FLAIR magnetic resonance.
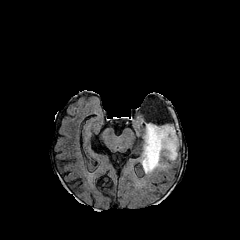
T1-weighted MR.
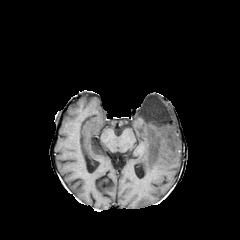
Post-contrast T1-weighted MRI.
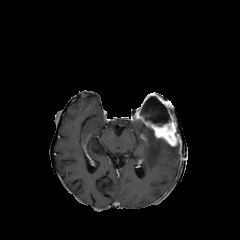
T2-weighted MR image.
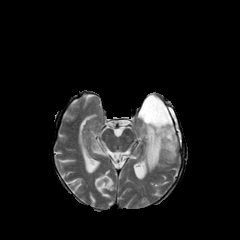
Head
<segmentation>
  <non-enhancing_tumor_core>(left=136, top=93, right=174, bottom=125)</non-enhancing_tumor_core>
  <edema>(left=140, top=126, right=178, bottom=174)</edema>
  <enhancing_tumor>(left=136, top=113, right=179, bottom=146)</enhancing_tumor>
</segmentation>